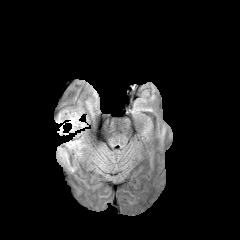
FLAIR MR.
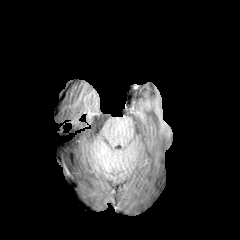
Same slice, T1-weighted MR image.
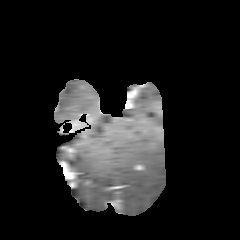
Post-contrast T1-weighted magnetic resonance.
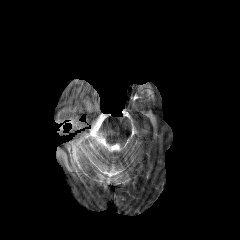
T2-weighted magnetic resonance.
240x240 | Brain
<segmentation>
  <edema>(56,108,81,123), (57,135,84,171)</edema>
  <enhancing_tumor>(66,135,85,152), (68,120,80,126)</enhancing_tumor>
</segmentation>